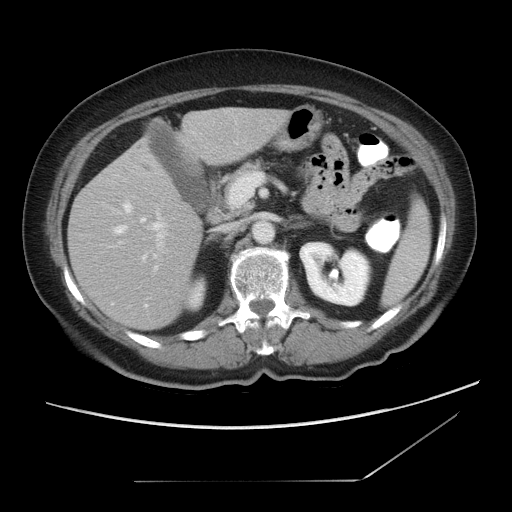
CT image. 512x512.

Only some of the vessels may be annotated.
hepatic vessel: <bbox>124, 202, 132, 213</bbox>, <bbox>143, 256, 146, 259</bbox>, <bbox>145, 305, 147, 307</bbox>, <bbox>152, 223, 163, 243</bbox>, <bbox>230, 190, 234, 204</bbox>, <bbox>115, 226, 126, 234</bbox>, <bbox>142, 219, 145, 221</bbox>